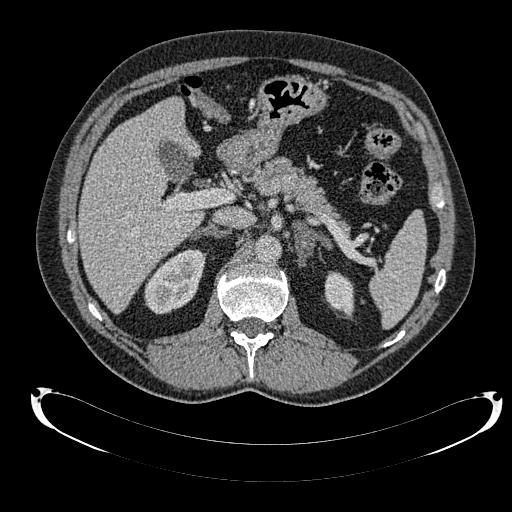
Abdomen | CT image
Annotated regions:
• liver: bbox=[79, 98, 202, 312]
• kidney: bbox=[145, 250, 204, 313]; bbox=[325, 273, 353, 314]